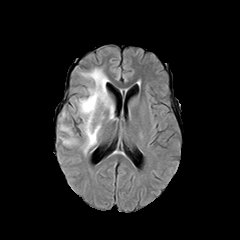
FLAIR magnetic resonance.
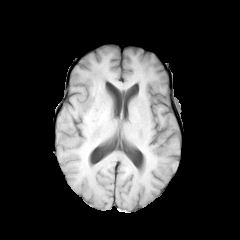
Same slice, T1-weighted MRI.
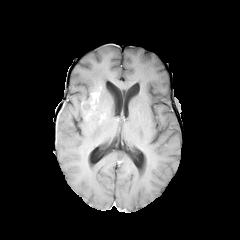
Post-contrast T1-weighted MRI.
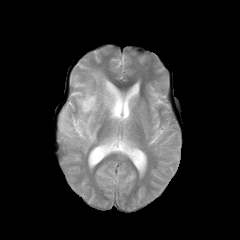
T2-weighted MRI.
Head.
edema:
  - {"x1": 60, "y1": 68, "x2": 114, "y2": 153}
non-enhancing_tumor_core:
  - {"x1": 83, "y1": 104, "x2": 95, "y2": 120}
enhancing_tumor:
  - {"x1": 81, "y1": 88, "x2": 100, "y2": 108}